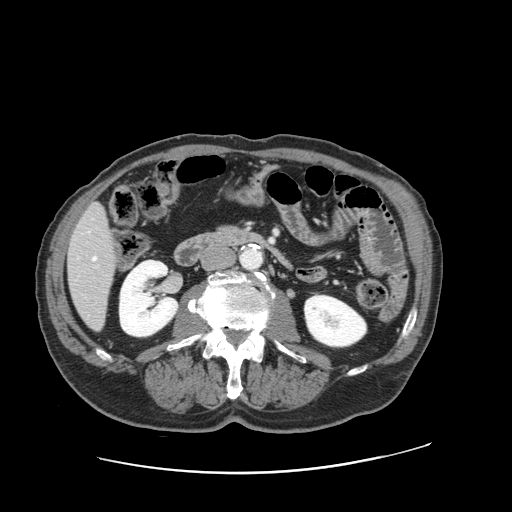 CT image
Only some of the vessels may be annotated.
Hepatic vessel = (93, 257, 95, 260).